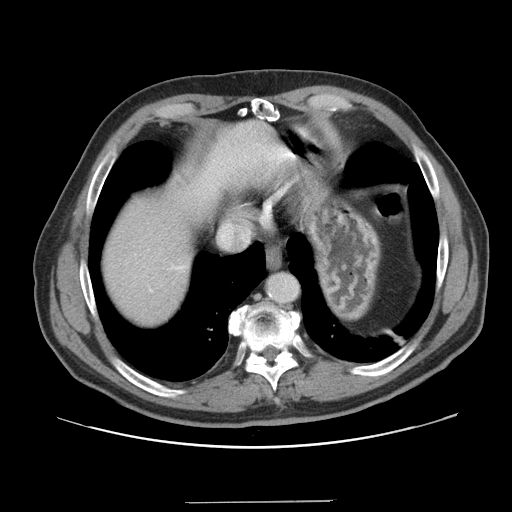 CT slice. Liver.

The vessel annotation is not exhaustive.
Findings:
• hepatic vessel: <bbox>222, 235, 225, 239</bbox>